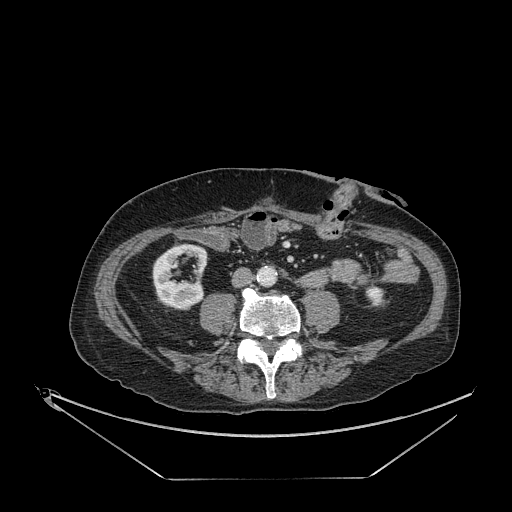

CT slice
kidney: <box>366,287,382,305</box>, <box>153,244,206,308</box>